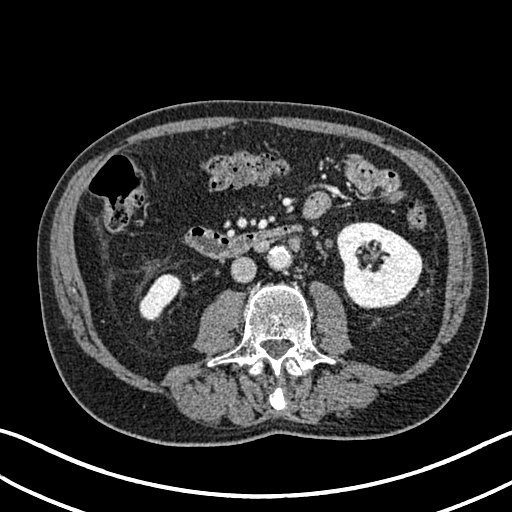 Abdomen; CT scan slice
2 kidney regions are bounded by l=140, t=275, r=179, b=318; l=338, t=223, r=421, b=307.